CT image | Image size 512x512 | Slice index 390
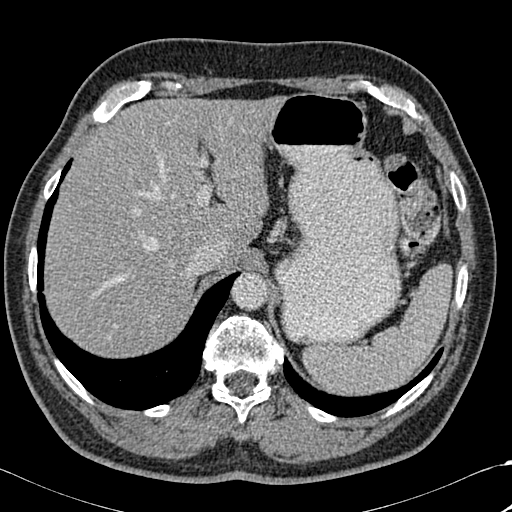

Liver = left=44, top=98, right=278, bottom=357.
Bone = left=456, top=267, right=467, bottom=306; left=28, top=248, right=37, bottom=290; left=55, top=361, right=91, bottom=402; left=44, top=171, right=60, bottom=198; left=308, top=407, right=335, bottom=421; left=93, top=81, right=150, bottom=122; left=364, top=84, right=419, bottom=118; left=145, top=405, right=169, bottom=416; left=451, top=173, right=465, bottom=209; left=387, top=375, right=431, bottom=414; left=203, top=316, right=283, bottom=422.
Lung = left=283, top=348, right=443, bottom=417; left=37, top=159, right=239, bottom=410.